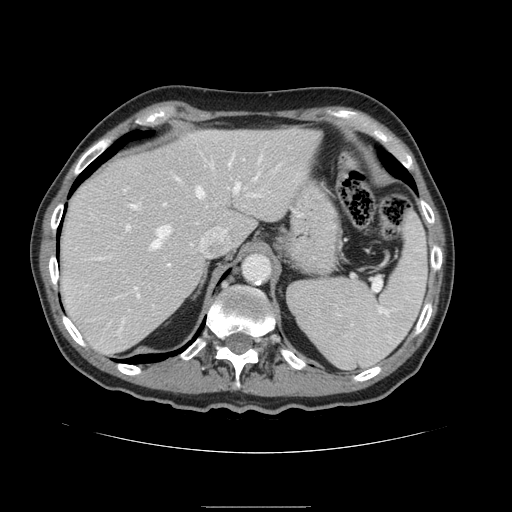
Computed tomography; Liver
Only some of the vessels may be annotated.
hepatic_vessel:
  - <box>229,158,232,165</box>
  - <box>168,263,170,265</box>
  - <box>137,292,139,296</box>
  - <box>235,183,239,191</box>
  - <box>132,204,136,207</box>
  - <box>127,225,130,228</box>
  - <box>200,225,231,256</box>
  - <box>253,194,256,194</box>
  - <box>221,213,230,215</box>
  - <box>176,177,178,178</box>
  - <box>211,212,220,213</box>
  - <box>135,287,136,289</box>
  - <box>230,220,231,222</box>
  - <box>196,187,204,197</box>
  - <box>151,226,170,248</box>